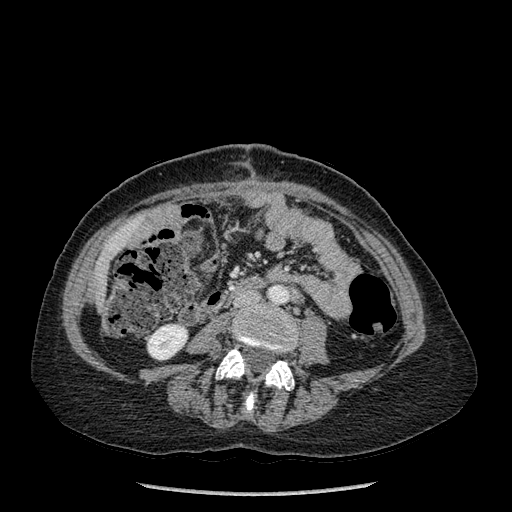

512x512 px. Liver. CT image.
bone:
  - (x1=244, y1=392, x2=254, y2=414)
  - (x1=216, y1=345, x2=245, y2=379)
  - (x1=263, y1=361, x2=294, y2=390)
  - (x1=232, y1=303, x2=297, y2=353)
liver:
  - (x1=94, y1=231, x2=127, y2=305)
  - (x1=122, y1=221, x2=137, y2=234)
kidney:
  - (x1=148, y1=325, x2=187, y2=359)